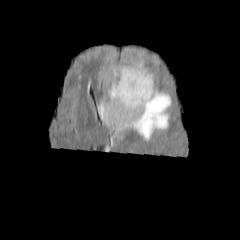
FLAIR MRI.
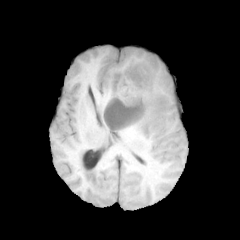
T1-weighted MR image of the same slice.
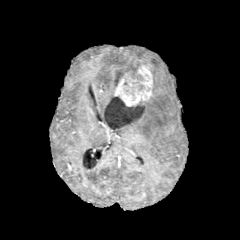
Same slice, post-contrast T1-weighted MR image.
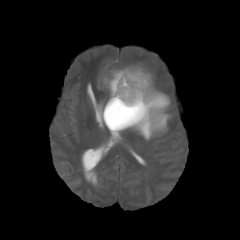
T2-weighted MR image.
Edema = <bbox>123, 86, 171, 139</bbox>, <bbox>111, 63, 140, 74</bbox>, <bbox>103, 73, 116, 99</bbox>.
Non-enhancing tumor core = <bbox>113, 71, 123, 87</bbox>, <bbox>124, 66, 144, 91</bbox>, <bbox>104, 95, 144, 129</bbox>.
Enhancing tumor = <bbox>114, 74, 152, 106</bbox>, <bbox>137, 64, 152, 89</bbox>.